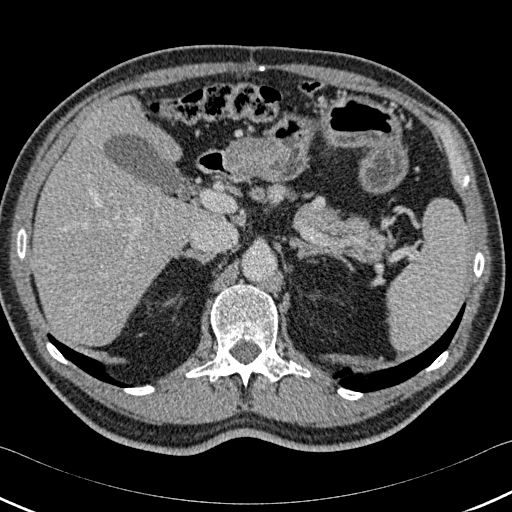

CT slice.
{
  "lung": [
    "[332, 303, 465, 392]",
    "[59, 344, 133, 387]"
  ],
  "liver": [
    "[34, 96, 206, 345]",
    "[159, 137, 176, 158]"
  ],
  "bone": [
    "[474, 252, 484, 277]",
    "[426, 351, 447, 371]",
    "[124, 385, 154, 395]",
    "[186, 284, 310, 386]",
    "[46, 343, 67, 363]",
    "[461, 175, 469, 186]",
    "[17, 228, 26, 258]",
    "[337, 388, 362, 400]"
  ]
}